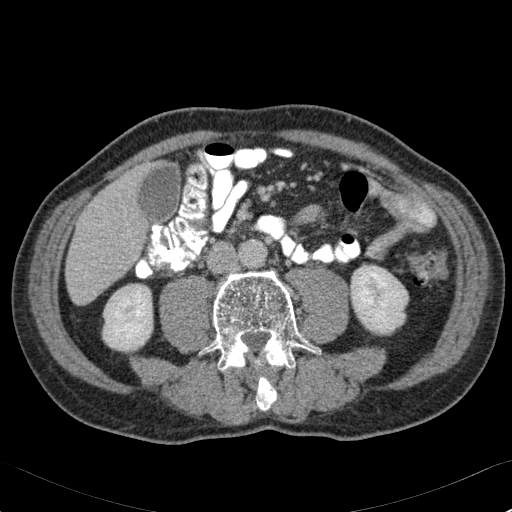

Liver, CT
The liver lies within (66, 164, 147, 304). 2 kidney regions appear at (351, 265, 407, 333), (103, 284, 152, 350).